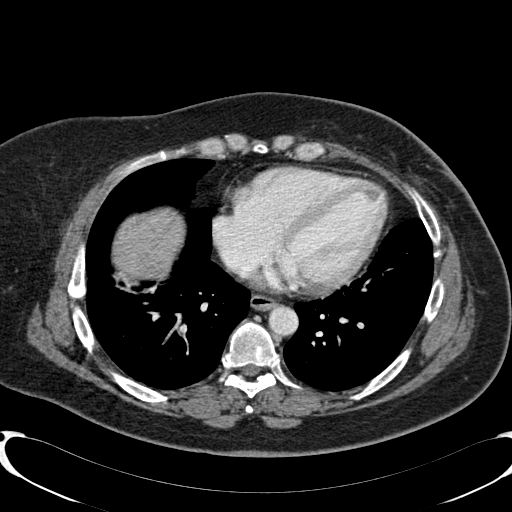

Computed tomography; Liver
Liver = 113:208:182:277.